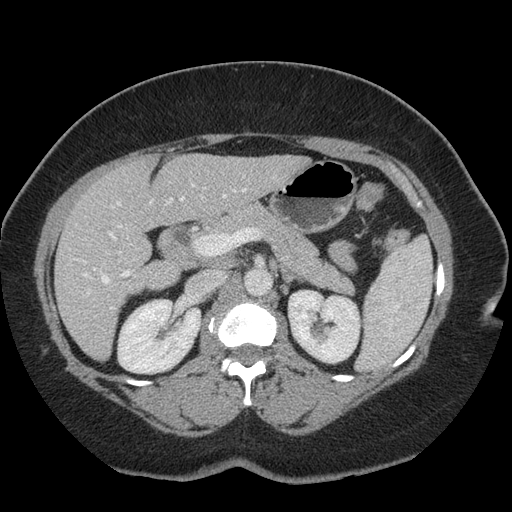
CT image; 512x512; Abdomen

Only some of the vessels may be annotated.
The most prominent 15 hepatic vessel regions (of 16) are bounded by (x1=94, y1=268, x2=108, y2=283), (x1=111, y1=306, x2=114, y2=309), (x1=122, y1=271, x2=130, y2=276), (x1=109, y1=232, x2=116, y2=239), (x1=82, y1=273, x2=93, y2=279), (x1=232, y1=190, x2=236, y2=192), (x1=118, y1=202, x2=120, y2=205), (x1=223, y1=195, x2=226, y2=197), (x1=181, y1=197, x2=184, y2=200), (x1=167, y1=199, x2=171, y2=204), (x1=71, y1=259, x2=86, y2=263), (x1=118, y1=225, x2=126, y2=229), (x1=192, y1=184, x2=194, y2=186), (x1=196, y1=235, x2=212, y2=255), (x1=242, y1=189, x2=245, y2=191).